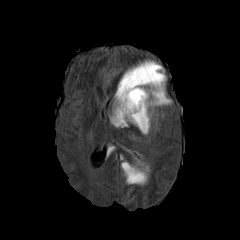
FLAIR magnetic resonance.
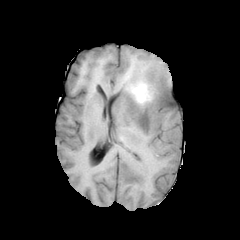
T1-weighted MRI.
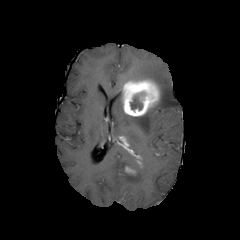
Post-contrast T1-weighted MR.
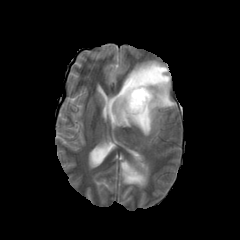
T2-weighted magnetic resonance.
Segmented structures:
• enhancing tumor: (122, 79, 159, 116)
• non-enhancing tumor core: (131, 92, 143, 109)
• edema: (111, 60, 171, 134), (121, 160, 148, 184)